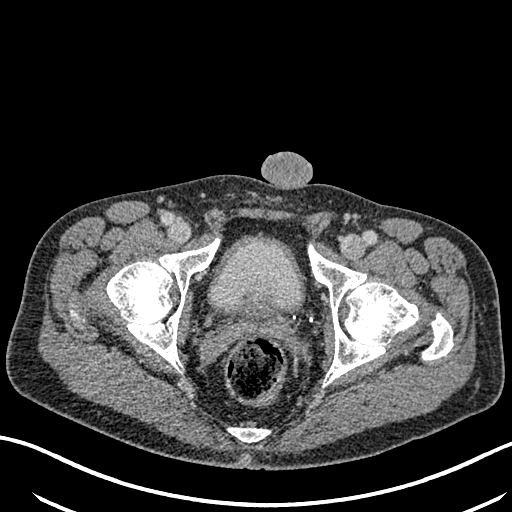 512x512 px. CT. * urinary bladder: box=[210, 237, 301, 314]